CT slice; Chest
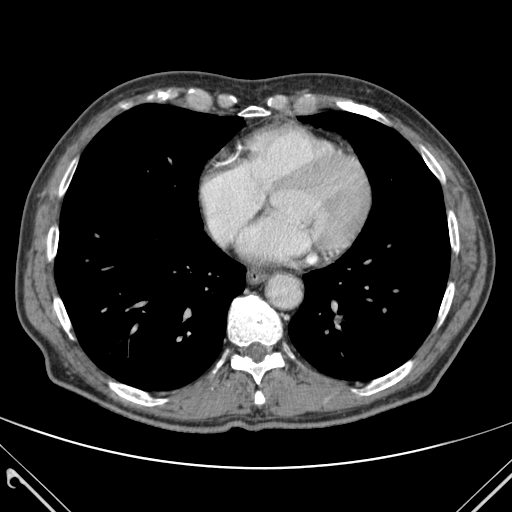
Segmented structures:
• lung: l=54, t=103, r=245, b=390; l=288, t=111, r=450, b=380
• bone: l=255, t=391, r=264, b=403; l=337, t=102, r=385, b=119; l=54, t=295, r=71, b=337; l=448, t=212, r=458, b=250; l=228, t=295, r=281, b=345; l=47, t=220, r=58, b=262; l=439, t=283, r=453, b=322; l=238, t=106, r=269, b=116; l=358, t=362, r=411, b=395; l=231, t=353, r=283, b=383; l=110, t=383, r=166, b=405; l=422, t=147, r=444, b=180; l=59, t=161, r=75, b=198